CT scan slice | Slice 260/565 | Image size 512x512 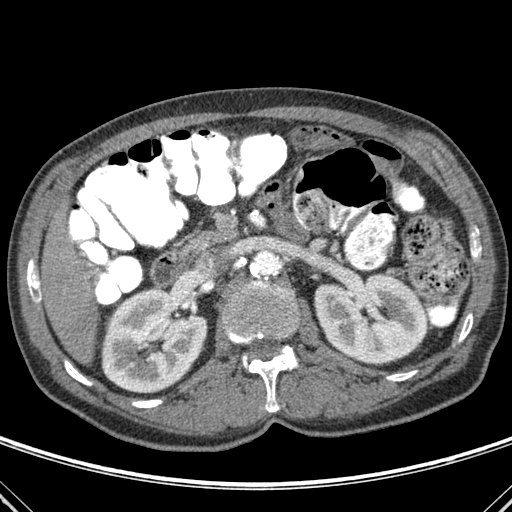

{"liver": ["(42,220,99,363)"], "kidney": ["(315,264,426,362)", "(103,290,206,391)"], "bone": ["(250,210,264,226)", "(387,370,416,381)", "(243,345,297,412)", "(224,271,297,344)", "(458,313,472,341)", "(471,241,481,256)", "(132,400,161,407)", "(27,260,39,294)", "(64,361,91,385)"]}